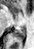 MRI; 34x49
posterior hippocampus: <bbox>12, 27, 25, 37</bbox>